Image size 512x512. CT scan slice. 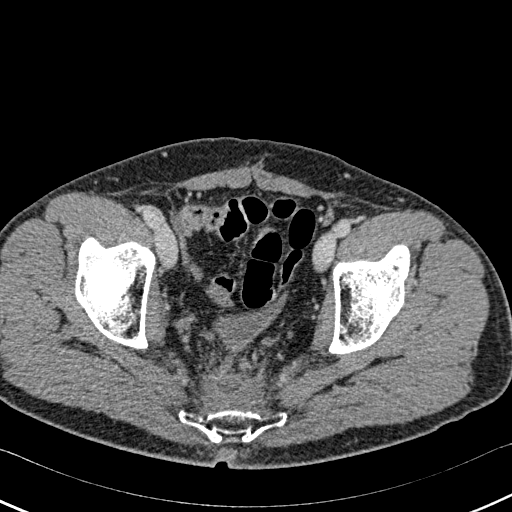 bone: <box>329,245,409,353</box>, <box>179,410,286,442</box>, <box>76,238,154,348</box>